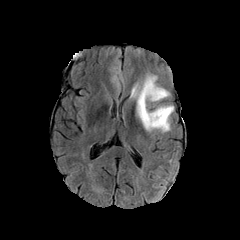
FLAIR magnetic resonance.
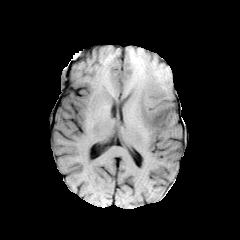
T1-weighted MR image of the same slice.
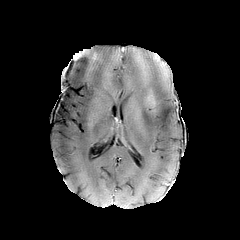
Post-contrast T1-weighted MR.
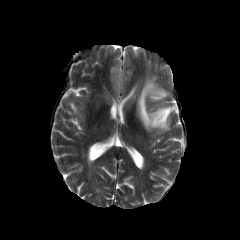
T2-weighted MR.
Image size 240x240.
The edema is at {"x1": 130, "y1": 75, "x2": 174, "y2": 132}. The enhancing tumor is bounded by {"x1": 146, "y1": 91, "x2": 155, "y2": 107}.